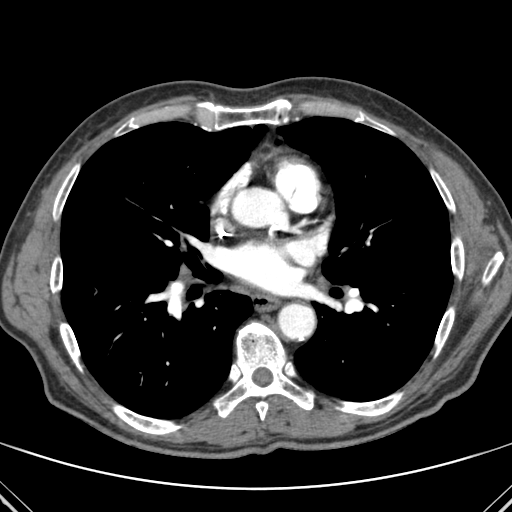

Thorax; CT slice

Lung — 277 117 452 401, 329 287 342 297, 187 285 202 299, 60 122 267 418.
Bone — 451 237 464 279, 482 252 503 284, 120 117 142 129, 214 322 314 419, 150 282 183 318, 353 113 393 134, 50 257 62 292, 435 307 454 356, 336 393 402 416, 53 164 79 219, 431 170 455 211, 113 405 181 434, 197 99 291 129, 60 323 81 370.